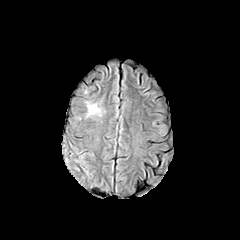
FLAIR MR image.
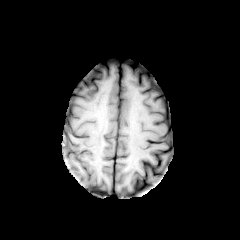
T1-weighted MR.
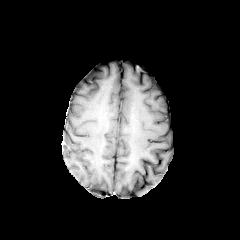
Post-contrast T1-weighted MR image.
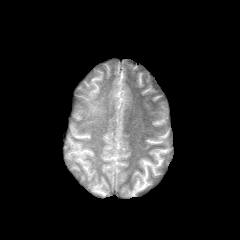
T2-weighted MR image.
Image size 240x240; Brain
<segmentation>
  <edema>bbox(86, 102, 101, 116)</edema>
</segmentation>